CT slice | Field of view 450 mm wide, 1.50 mm slice spacing
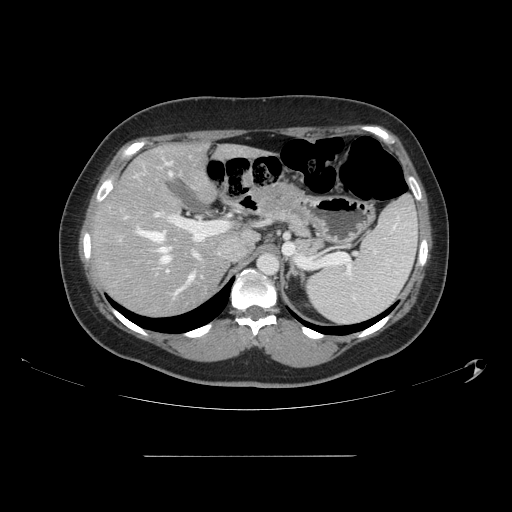 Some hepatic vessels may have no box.
<segmentation>
  <hepatic_vessel><box>137,227,164,241</box>, <box>169,172,171,174</box>, <box>155,213,159,216</box>, <box>161,256,169,263</box>, <box>188,274,193,283</box>, <box>193,252,197,256</box>, <box>167,269,168,272</box>, <box>165,162,171,164</box>, <box>158,247,170,252</box>, <box>176,286,185,292</box>, <box>194,238,197,240</box></hepatic_vessel>
</segmentation>